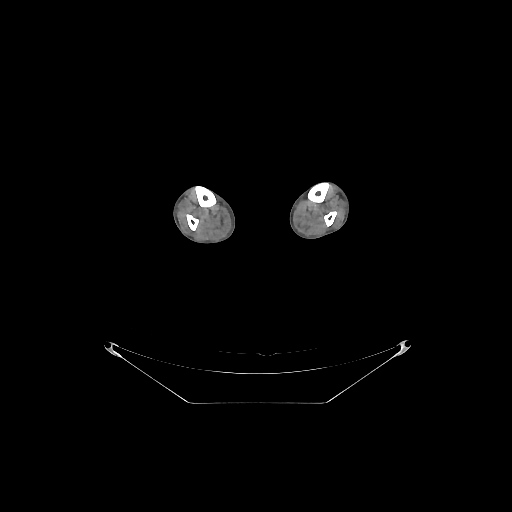

CT scan slice | 512x512 px
4 bone regions are bounded by bbox(195, 186, 215, 207); bbox(324, 211, 336, 226); bbox(186, 214, 198, 230); bbox(308, 183, 329, 202).